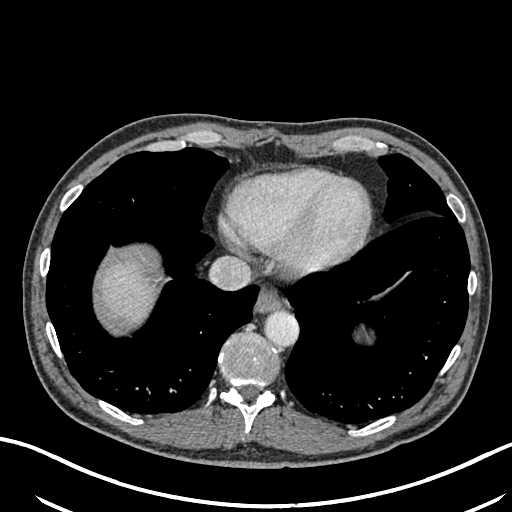

512x512 | Computed tomography
The liver is located at 106,265,149,313.